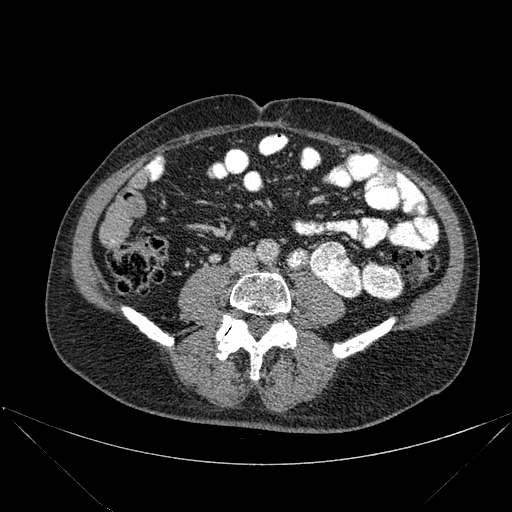
CT
<segmentation>
  <bone>216 315 296 379, 122 307 173 345, 333 318 394 357, 230 273 290 314</bone>
</segmentation>